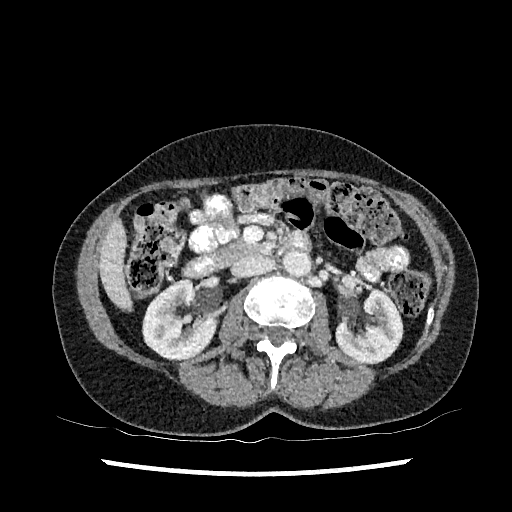 CT slice
<segmentation>
  <liver><bbox>99, 220, 131, 309</bbox></liver>
  <kidney><bbox>336, 291, 402, 362</bbox>, <bbox>143, 280, 215, 359</bbox></kidney>
</segmentation>